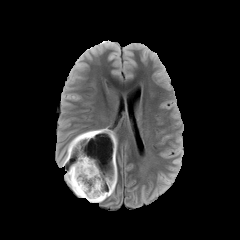
FLAIR MR.
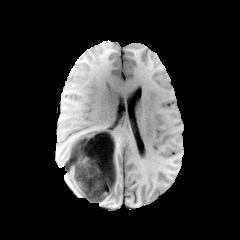
T1-weighted magnetic resonance.
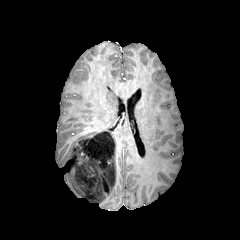
Post-contrast T1-weighted MRI.
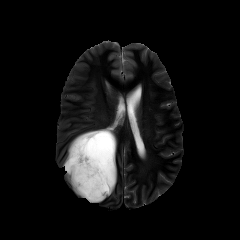
Same slice, T2-weighted magnetic resonance.
Head
4 edema regions appear at 86, 189, 113, 202; 66, 173, 85, 197; 64, 138, 73, 161; 109, 148, 116, 169. The non-enhancing tumor core is located at 64, 128, 115, 200.